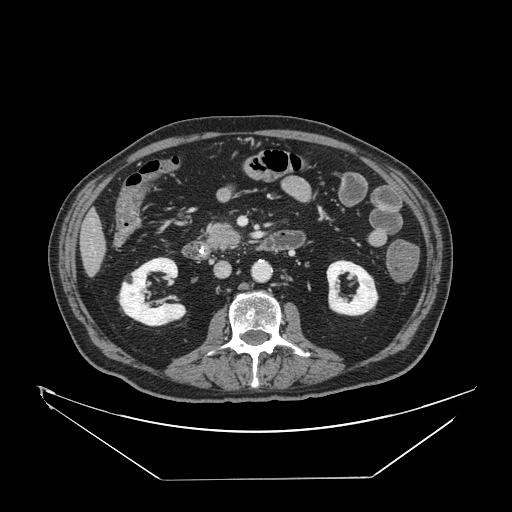

Computed tomography. * pancreatic tumor: {"x1": 208, "y1": 224, "x2": 239, "y2": 246}
* pancreas: {"x1": 202, "y1": 219, "x2": 243, "y2": 253}